240x240, Slice 61/155
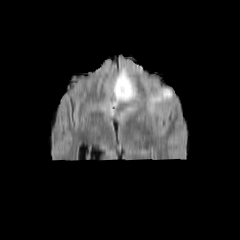
FLAIR magnetic resonance.
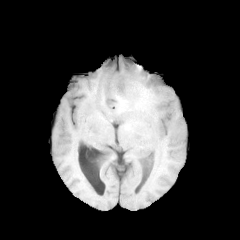
T1-weighted MR image.
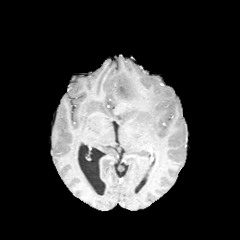
Post-contrast T1-weighted MRI.
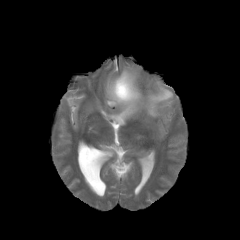
T2-weighted MR image.
<segmentation>
  <non-enhancing_tumor_core>(110, 77, 143, 100)</non-enhancing_tumor_core>
  <edema>(105, 66, 172, 118)</edema>
</segmentation>